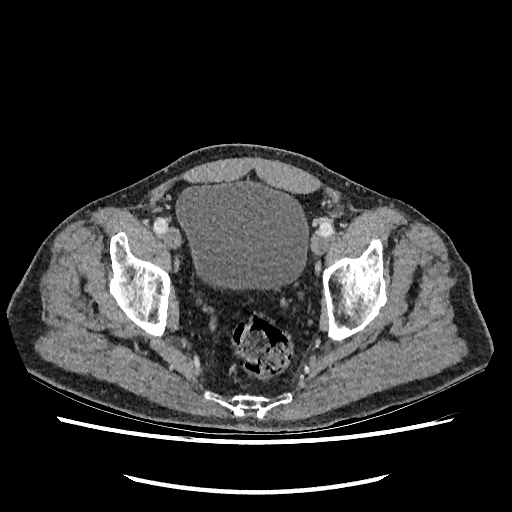 Computed tomography; 512x512 px; Pelvis
The urinary bladder is bounded by left=176, top=180, right=308, bottom=289.